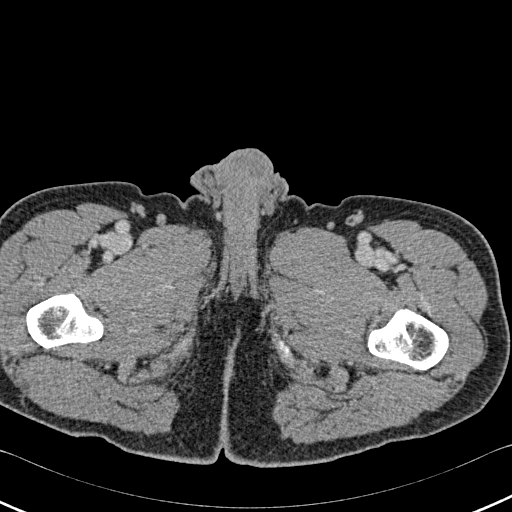
512x512 px, CT scan slice
Bone at [27,294,102,348], [368,309,447,369], [279,341,290,357].